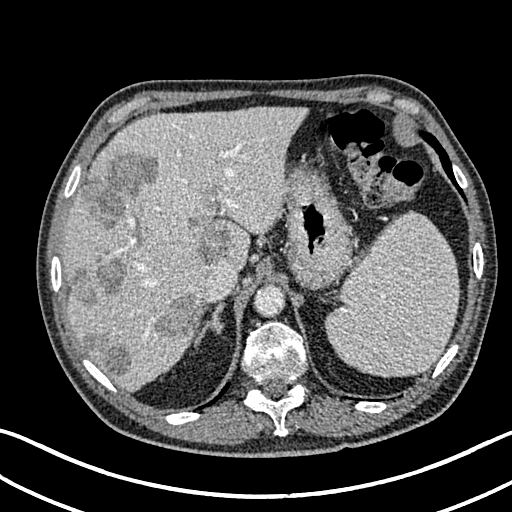
CT slice
Liver lesion: <box>88,152,158,226</box>, <box>83,334,131,375</box>, <box>137,224,146,241</box>, <box>70,250,128,307</box>, <box>187,216,231,262</box>, <box>154,296,198,340</box>.
Liver: <box>64,107,304,389</box>.